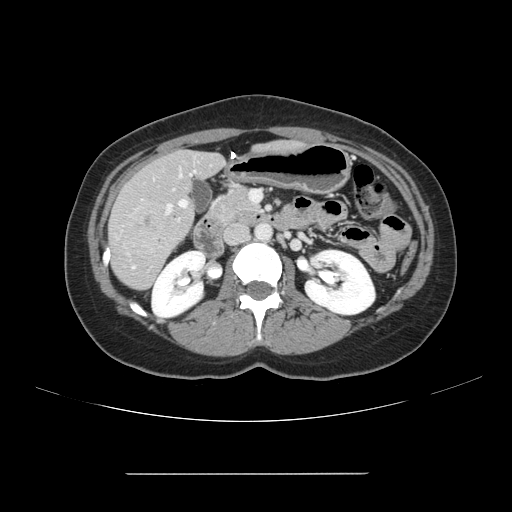
512x512; CT image
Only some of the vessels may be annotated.
4 hepatic vessel regions are located at [179,200,186,206], [166,204,171,213], [179,174,180,177], [132,266,134,268]. The liver tumor lies within [141,216,151,228].